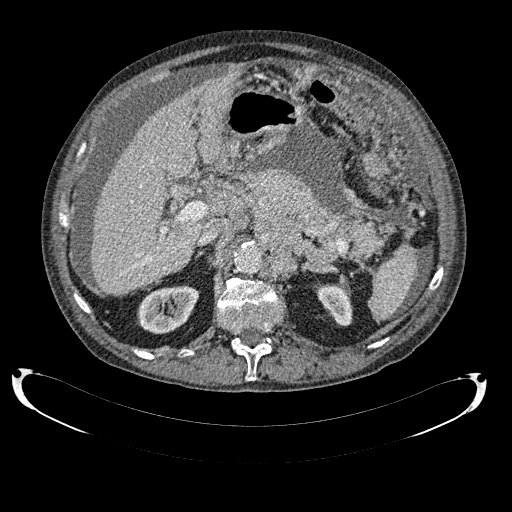

Computed tomography. Liver.

2 kidney regions are located at left=318, top=286, right=351, bottom=325; left=139, top=286, right=198, bottom=332. The liver is bounded by left=92, top=67, right=243, bottom=294.